Lower abdomen. Slice 152/751. CT.

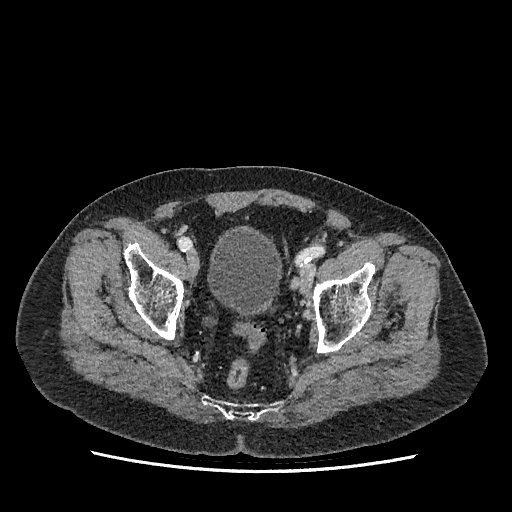 urinary_bladder:
  - (207, 231, 280, 313)